Computed tomography. Abdomen. 512x512. 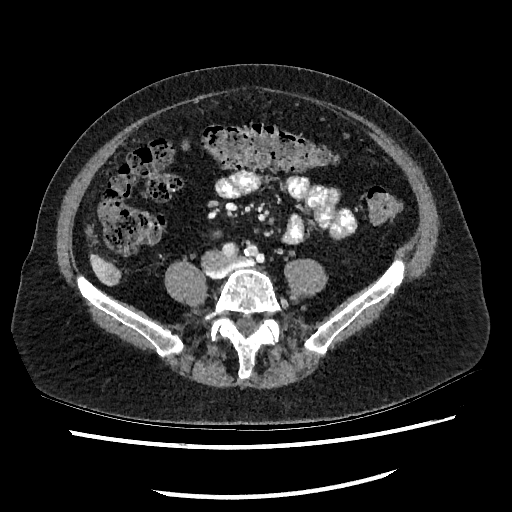

Annotated regions:
• liver lesion: 106:269:117:279
• liver: 90:255:117:284